CT slice, 512x512 px, Abdomen, Field of view 339x339 mm 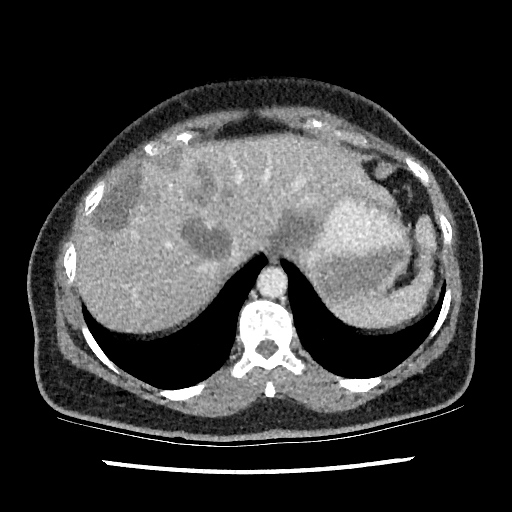 {
  "hepatic_lesion": [
    "<bbox>191, 167, 214, 203</bbox>",
    "<bbox>95, 172, 144, 230</bbox>",
    "<bbox>159, 155, 176, 170</bbox>",
    "<bbox>270, 214, 313, 248</bbox>",
    "<bbox>181, 219, 230, 258</bbox>"
  ],
  "liver": [
    "<bbox>76, 135, 394, 332</bbox>",
    "<bbox>283, 244, 303, 254</bbox>"
  ]
}